Image width 344 mm, Slice index 367, CT slice

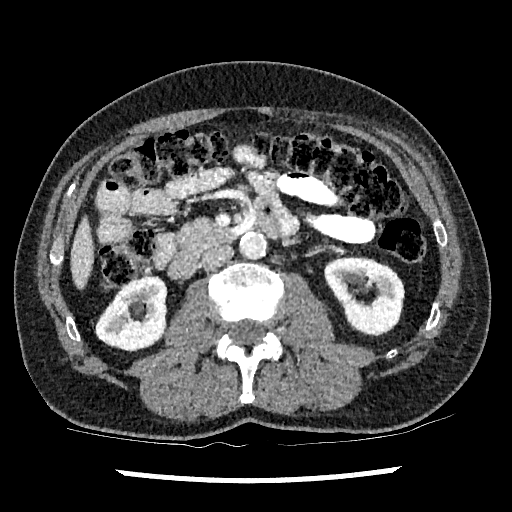

Annotated regions:
* liver: [70,217,93,288]
* kidney: [97,277,165,349], [325,258,403,333]